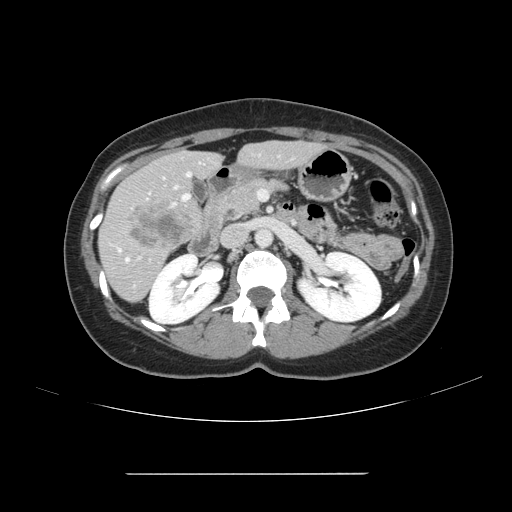 CT slice.

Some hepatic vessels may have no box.
hepatic vessel: (118,248,120,251), (174,186,176,188), (126,258,128,261), (172,203,175,205), (182,194,188,200), (187,172,190,176) | liver tumor: (128,202,198,249)